FLAIR MR.
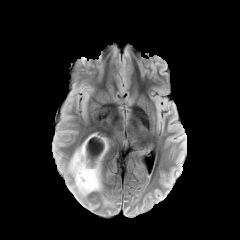
T1-weighted MRI.
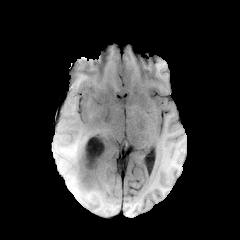
Post-contrast T1-weighted MR image.
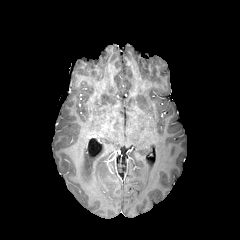
T2-weighted MRI.
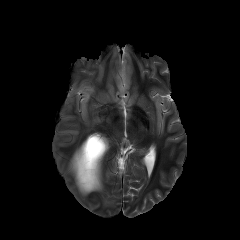
Head; 240x240
Edema: x1=68, y1=153, x2=89, y2=196; x1=94, y1=158, x2=102, y2=190.
Non-enhancing tumor core: x1=75, y1=172, x2=95, y2=192; x1=82, y1=138, x2=101, y2=183.
Enhancing tumor: x1=74, y1=143, x2=85, y2=178; x1=84, y1=182, x2=97, y2=189.